Brain | 240x240 px
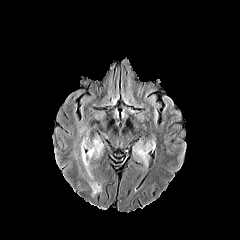
FLAIR magnetic resonance.
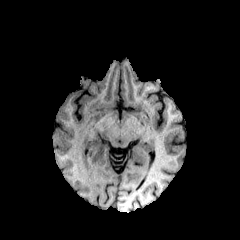
T1-weighted magnetic resonance of the same slice.
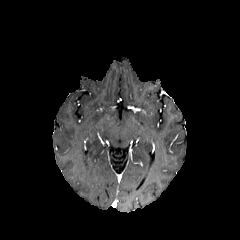
Same slice, post-contrast T1-weighted MRI.
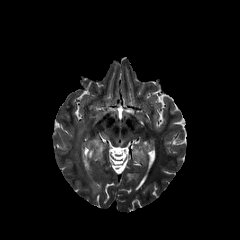
T2-weighted magnetic resonance.
3 edema regions are located at 87, 140, 101, 158; 133, 141, 151, 163; 81, 140, 88, 166.